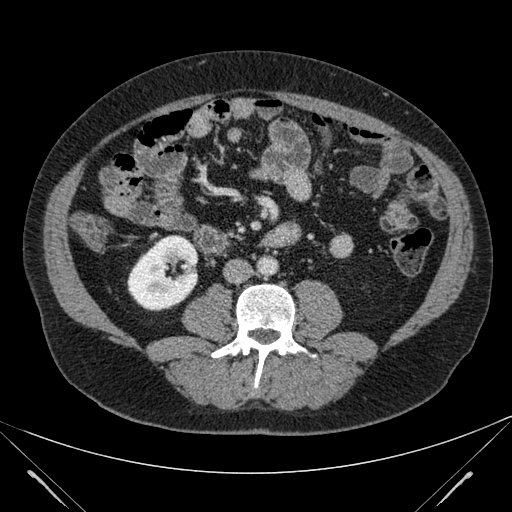 512x512 | Abdomen | Computed tomography

The kidney appears at (x1=128, y1=236, x2=197, y2=309).